Slice 24/40; Magnetic resonance 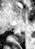
Segmented structures:
* posterior hippocampus: (12,33,24,42)